FLAIR magnetic resonance.
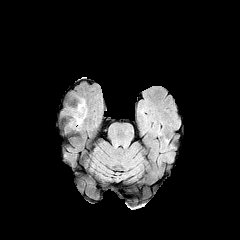
T1-weighted magnetic resonance.
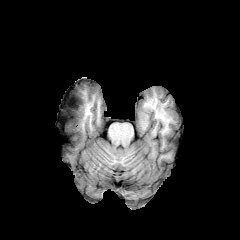
Post-contrast T1-weighted MR.
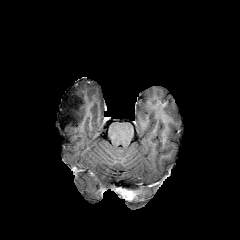
T2-weighted MR.
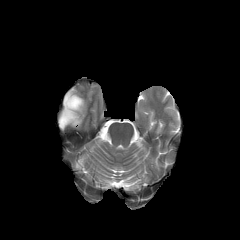
Brain
The edema appears at l=77, t=100, r=86, b=127. The non-enhancing tumor core is bounded by l=62, t=100, r=82, b=125.